T2-weighted MR image.
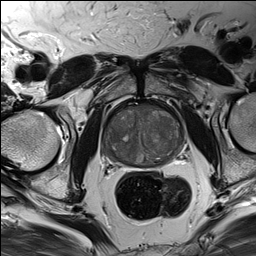
ADC MR.
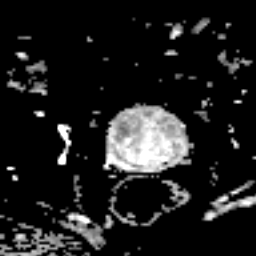
256x256 px.
The prostate is at box(105, 107, 181, 165).